CT slice
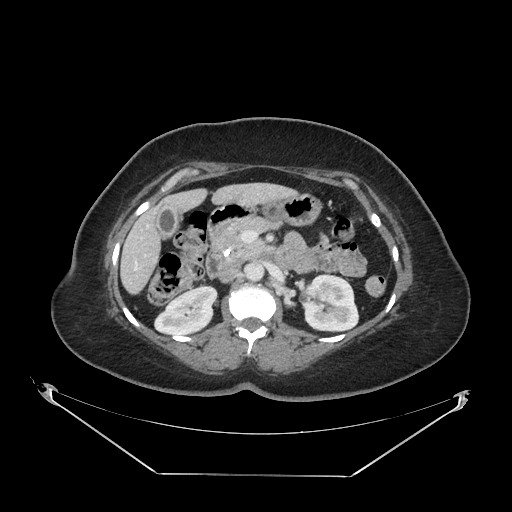

* pancreas: region(214, 216, 282, 281)